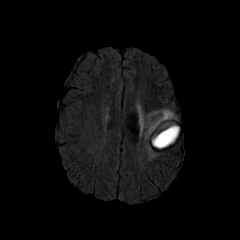
FLAIR MR.
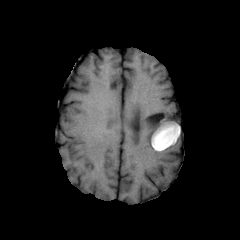
T1-weighted MR image of the same slice.
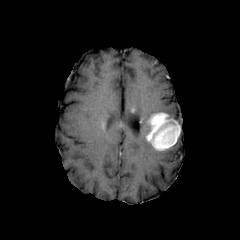
Same slice, post-contrast T1-weighted MRI.
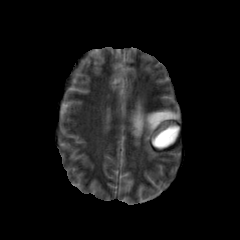
T2-weighted MRI of the same slice.
Brain, Image size 240x240
<segmentation>
  <edema>133:99:175:160</edema>
  <enhancing_tumor>146:112:179:149</enhancing_tumor>
</segmentation>